Image width 387 mm. CT. Abdomen.
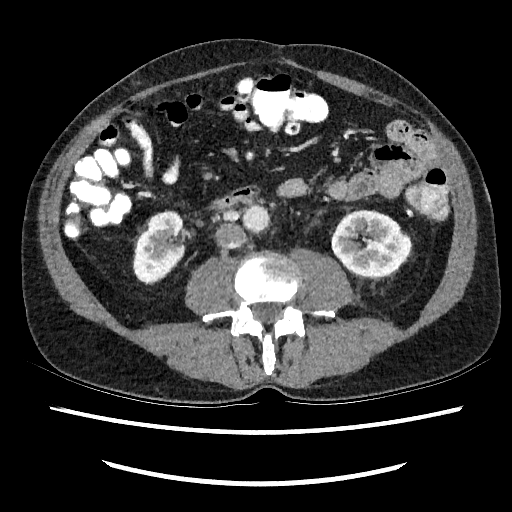 Kidney: (left=332, top=211, right=410, bottom=275), (left=134, top=212, right=183, bottom=282).